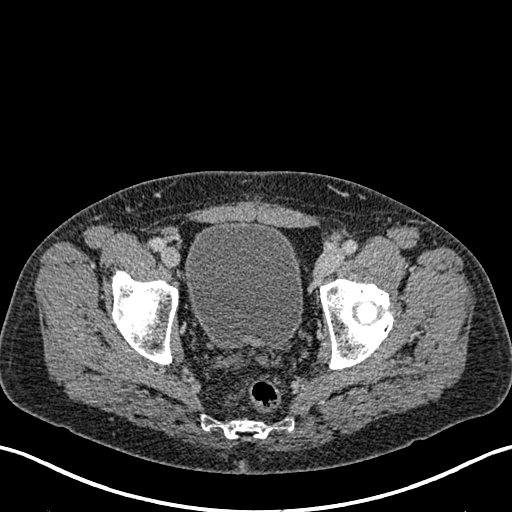

CT image
Segmented structures:
* urinary bladder: rect(185, 220, 302, 347)